Brain
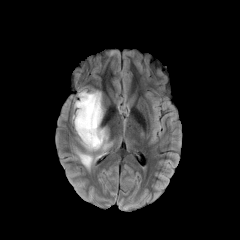
FLAIR MR.
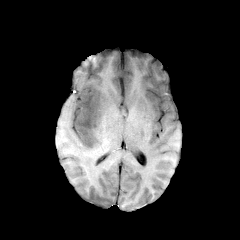
T1-weighted magnetic resonance.
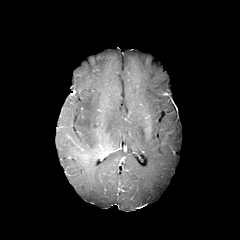
Post-contrast T1-weighted magnetic resonance.
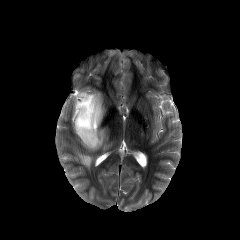
T2-weighted MR image.
Edema: x1=72 y1=88 x2=107 y2=168.